FLAIR MR.
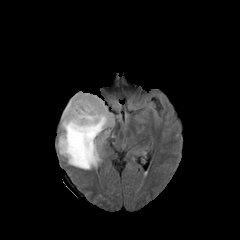
T1-weighted magnetic resonance.
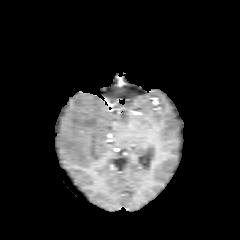
Post-contrast T1-weighted MR image.
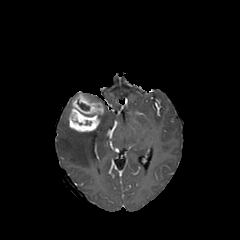
T2-weighted MR.
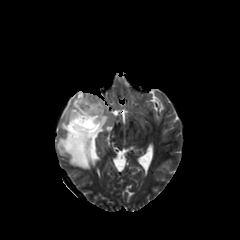
Head
Edema — box=[58, 107, 113, 169].
Non-enhancing tumor core — box=[77, 102, 89, 110].
Enhancing tumor — box=[66, 92, 104, 131].